Brain, Slice 63 of 155, Field of view 240x240 mm
FLAIR MRI.
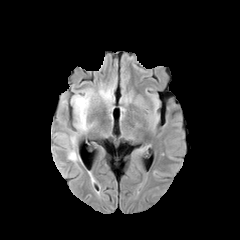
T1-weighted magnetic resonance.
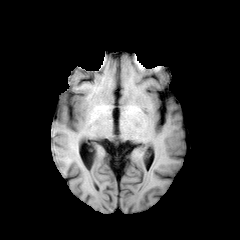
Post-contrast T1-weighted magnetic resonance.
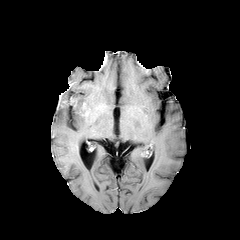
T2-weighted magnetic resonance.
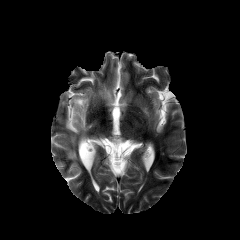
The edema appears at (x1=61, y1=84, x2=113, y2=161).